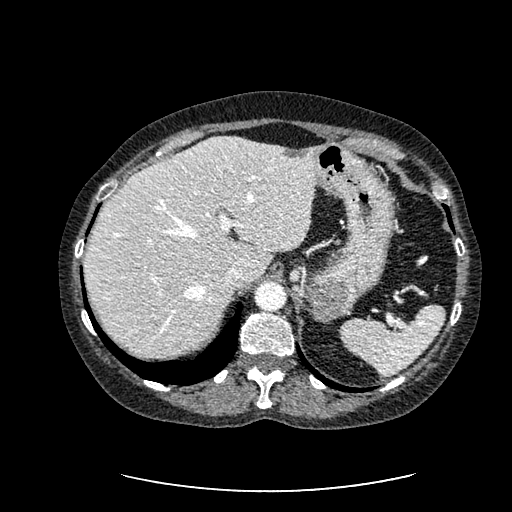 CT image
focal liver lesion: (282, 147, 308, 158) | liver: (83, 135, 320, 356)